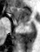
Medial temporal lobe. Image size 40x52. MR image. - anterior hippocampus: (9,6,30,21)
- posterior hippocampus: (20,22,28,24)